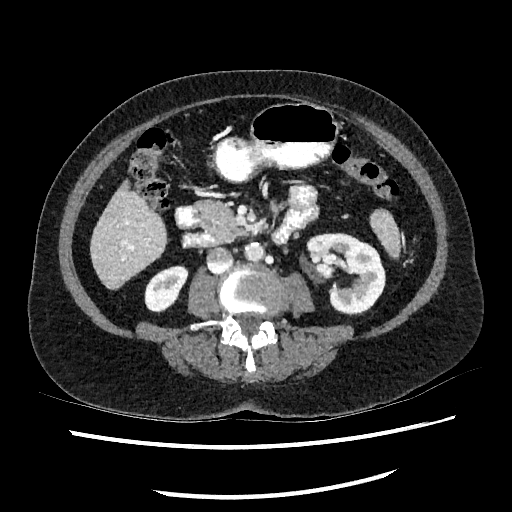 CT scan slice
* liver: bbox=[90, 183, 165, 287]
* kidney: bbox=[146, 267, 187, 310]; bbox=[308, 234, 384, 312]